FLAIR magnetic resonance.
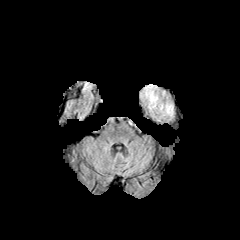
T1-weighted MRI.
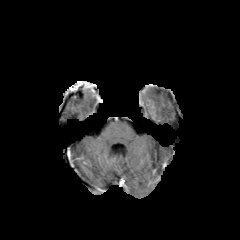
Post-contrast T1-weighted magnetic resonance.
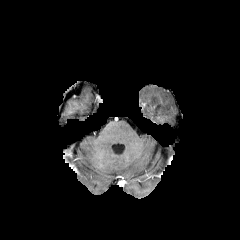
T2-weighted MRI.
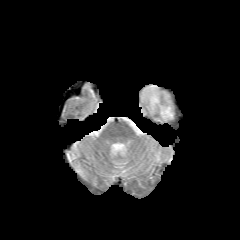
240x240 px | Brain
The edema appears at (139,84,173,119).